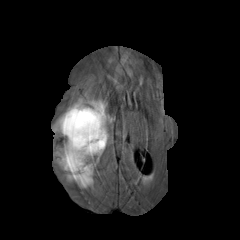
FLAIR magnetic resonance.
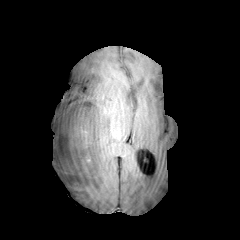
Same slice, T1-weighted MRI.
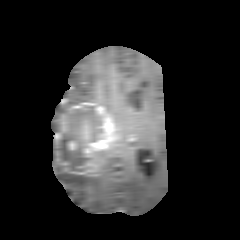
Same slice, post-contrast T1-weighted MRI.
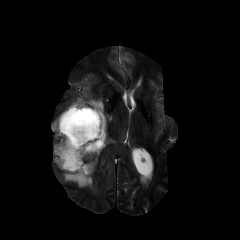
Same slice, T2-weighted MRI.
Head
Edema at (x1=72, y1=86, x2=107, y2=110), (x1=53, y1=153, x2=93, y2=188), (x1=51, y1=104, x2=72, y2=132).
Enhancing tumor at (x1=68, y1=141, x2=77, y2=149), (x1=61, y1=115, x2=68, y2=132), (x1=68, y1=102, x2=115, y2=174), (x1=53, y1=133, x2=61, y2=141).
Non-enhancing tumor core at (x1=56, y1=116, x2=61, y2=132), (x1=53, y1=106, x2=95, y2=175).